Brain | Slice 42 of 155 | Image size 240x240
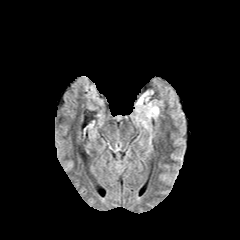
FLAIR MR image.
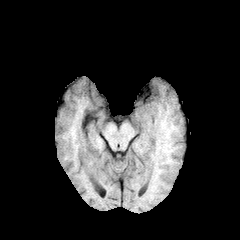
Same slice, T1-weighted MRI.
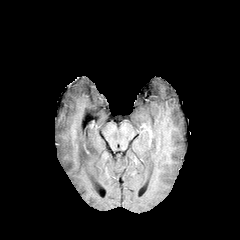
Post-contrast T1-weighted MR of the same slice.
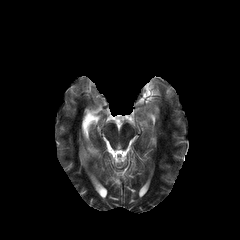
T2-weighted MRI.
The edema is located at box(136, 90, 159, 127).